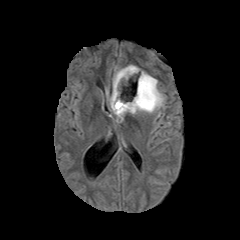
FLAIR MR.
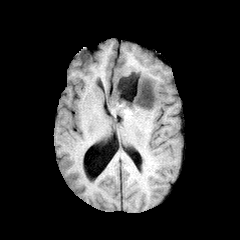
T1-weighted magnetic resonance.
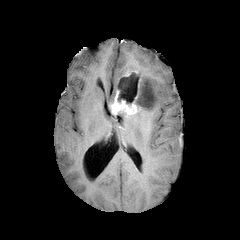
Post-contrast T1-weighted MR image of the same slice.
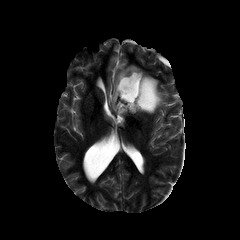
T2-weighted MRI of the same slice.
The enhancing tumor is located at 109, 90, 139, 114. 3 non-enhancing tumor core regions are located at 117, 96, 135, 104; 129, 70, 141, 106; 118, 76, 128, 90. 2 edema regions are located at 118, 76, 137, 99; 106, 64, 165, 114.